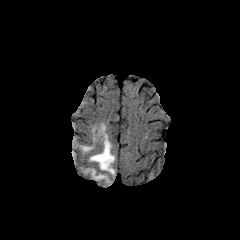
FLAIR MRI.
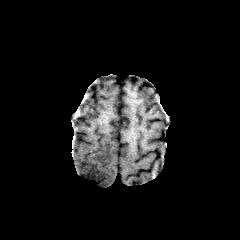
T1-weighted MR.
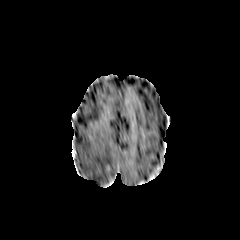
Post-contrast T1-weighted MR image.
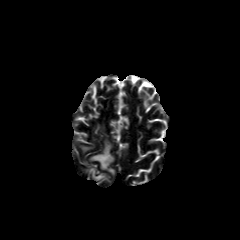
T2-weighted MRI.
Image size 240x240 | Brain
The edema lies within 87, 134, 115, 182.